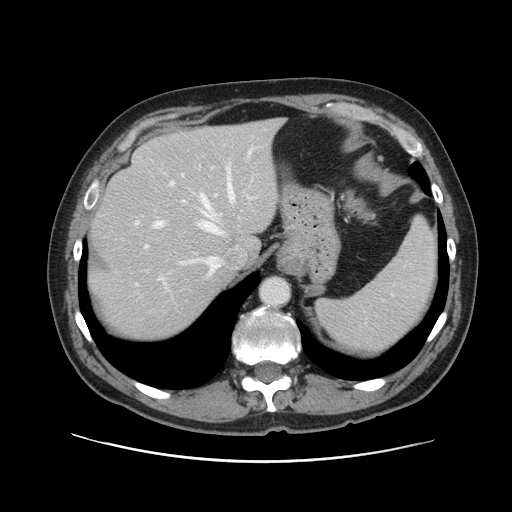

Abdomen, CT image
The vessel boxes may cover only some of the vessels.
{"hepatic_vessel": ["rect(182, 257, 219, 274)", "rect(145, 246, 148, 248)", "rect(183, 200, 185, 202)", "rect(198, 221, 221, 233)", "rect(170, 181, 173, 185)", "rect(200, 192, 220, 217)", "rect(248, 149, 252, 155)", "rect(247, 196, 250, 198)", "rect(227, 166, 233, 200)", "rect(154, 221, 163, 227)", "rect(135, 222, 138, 223)", "rect(158, 277, 165, 285)"]}